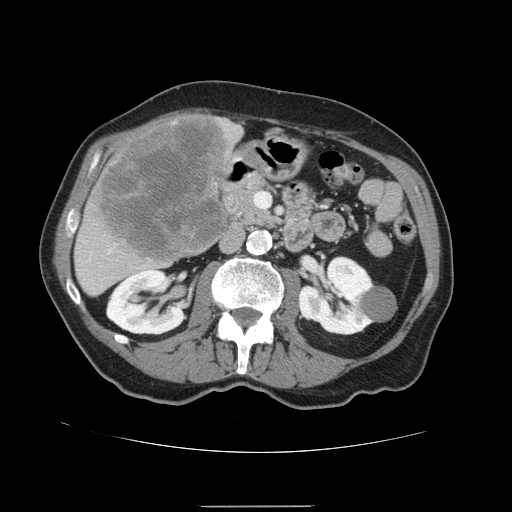 CT image
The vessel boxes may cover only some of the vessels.
Annotated regions:
- liver tumor: (95, 117, 228, 263)